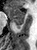

Hippocampus. MRI. 37x50 px. {"anterior_hippocampus": ["l=5, t=7, r=24, b=20"], "posterior_hippocampus": ["l=13, t=21, r=23, b=28"]}